Slice 66/155. Field of view 240 mm wide, 1.00 mm slice spacing.
FLAIR MRI.
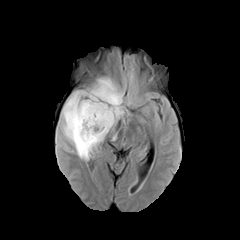
T1-weighted MR.
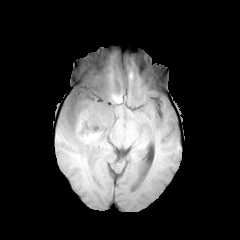
Post-contrast T1-weighted MRI.
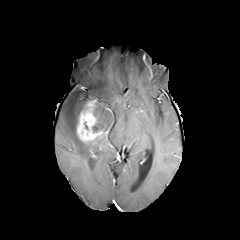
T2-weighted magnetic resonance.
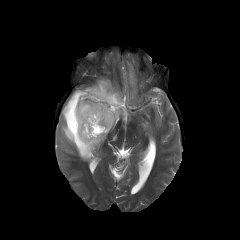
The edema is at [55, 78, 127, 160]. The enhancing tumor lies within [77, 100, 105, 143]. The non-enhancing tumor core is at [92, 108, 105, 132].